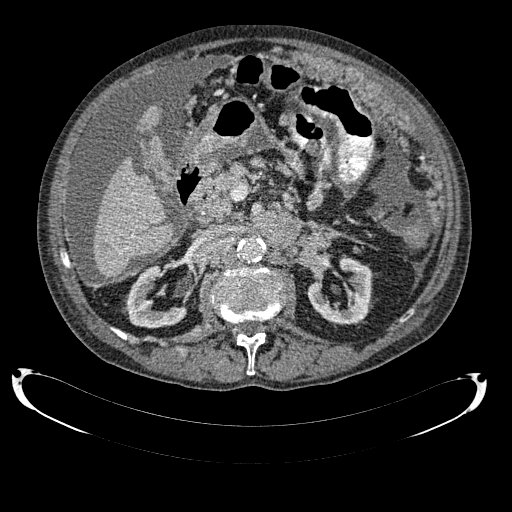 CT; Abdomen; 512x512 px
Segmented structures:
• liver: box(138, 106, 160, 131); box(150, 135, 162, 154); box(94, 156, 173, 277)
• kidney: box(308, 254, 371, 323); box(127, 266, 185, 327)